240x240 px. Brain.
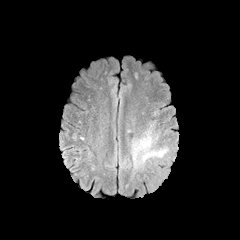
FLAIR MRI.
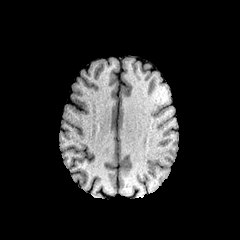
T1-weighted MR.
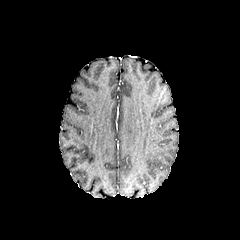
Post-contrast T1-weighted MRI.
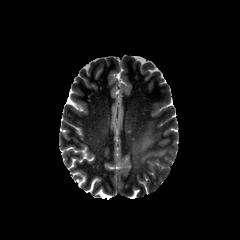
T2-weighted MR image.
2 edema regions are located at box=[142, 149, 166, 160]; box=[132, 130, 151, 169].